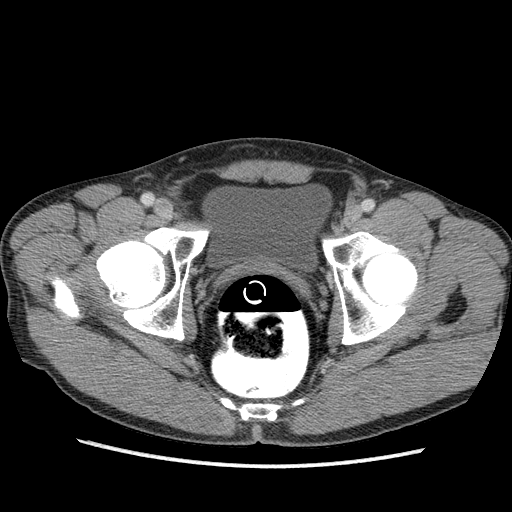
CT scan slice
Urinary bladder: bbox=[202, 184, 331, 271].